FLAIR MR image.
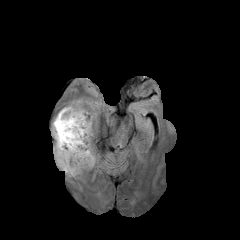
T1-weighted MRI.
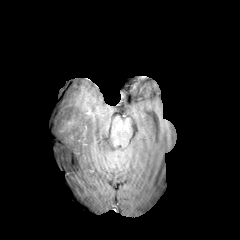
Post-contrast T1-weighted MR.
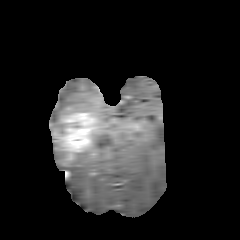
T2-weighted MR image.
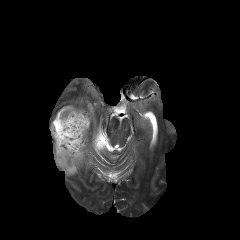
Non-enhancing tumor core: bounding box rect(53, 113, 62, 127); rect(56, 150, 64, 164).
Enhancing tumor: bounding box rect(53, 108, 93, 163).
Edema: bounding box rect(53, 143, 94, 177); rect(51, 104, 85, 135).